Image size 41x48; Slice index 14; MR image
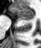

<segmentation>
  <posterior_hippocampus>left=18, top=17, right=33, bottom=20</posterior_hippocampus>
  <anterior_hippocampus>left=12, top=7, right=34, bottom=16</anterior_hippocampus>
</segmentation>